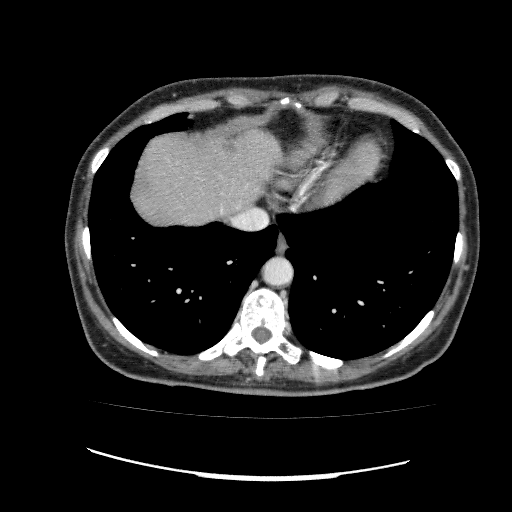 512x512 px. CT.
<segmentation>
  <hepatic_lesion>x1=224 y1=143 x2=234 y2=152</hepatic_lesion>
  <liver>x1=131 y1=129 x2=280 y2=226</liver>
</segmentation>